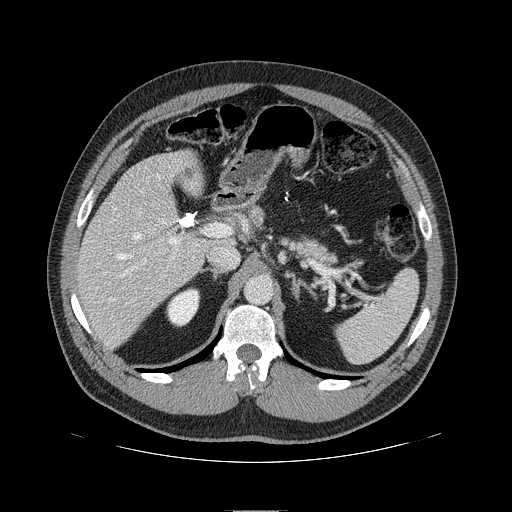 512x512, CT
2 pancreas regions appear at 246:206:263:224, 290:238:335:266.